Field of view 370x370 mm, Slice index 553, CT

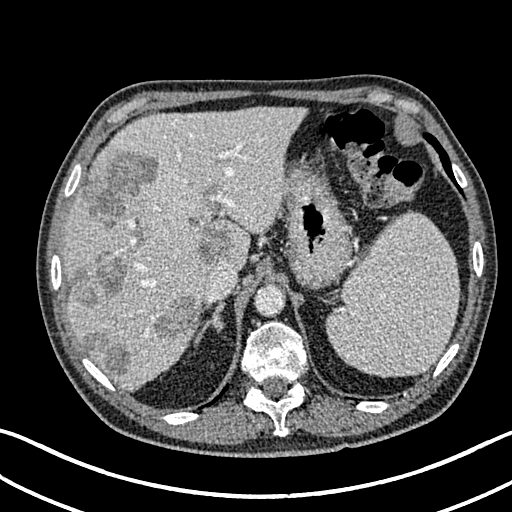
Liver lesion: (x1=71, y1=251, x2=128, y2=308), (x1=189, y1=217, x2=231, y2=262), (x1=81, y1=332, x2=130, y2=374), (x1=139, y1=225, x2=146, y2=240), (x1=154, y1=297, x2=197, y2=341), (x1=88, y1=152, x2=158, y2=226).
Liver: (x1=64, y1=107, x2=303, y2=389).